CT. 512x512 px. Slice 55 of 89.
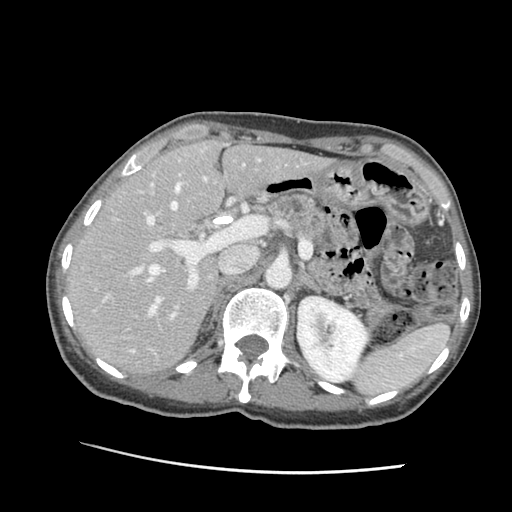

<segmentation>
  <pancreas>bbox(265, 195, 328, 245)</pancreas>
</segmentation>